FLAIR MR image.
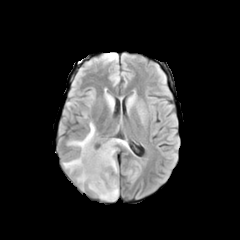
T1-weighted MR.
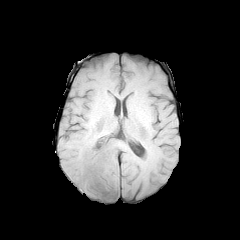
Post-contrast T1-weighted MR image.
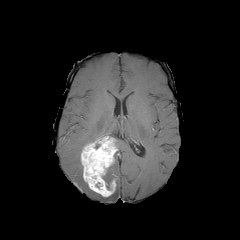
T2-weighted MR image.
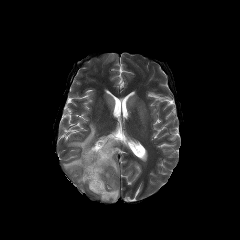
Brain.
The non-enhancing tumor core is located at {"x1": 102, "y1": 156, "x2": 115, "y2": 188}. The enhancing tumor is at {"x1": 81, "y1": 136, "x2": 117, "y2": 197}. 5 edema regions appear at {"x1": 94, "y1": 172, "x2": 118, "y2": 201}, {"x1": 63, "y1": 156, "x2": 85, "y2": 189}, {"x1": 109, "y1": 162, "x2": 118, "y2": 174}, {"x1": 116, "y1": 138, "x2": 128, "y2": 147}, {"x1": 68, "y1": 122, "x2": 99, "y2": 151}.